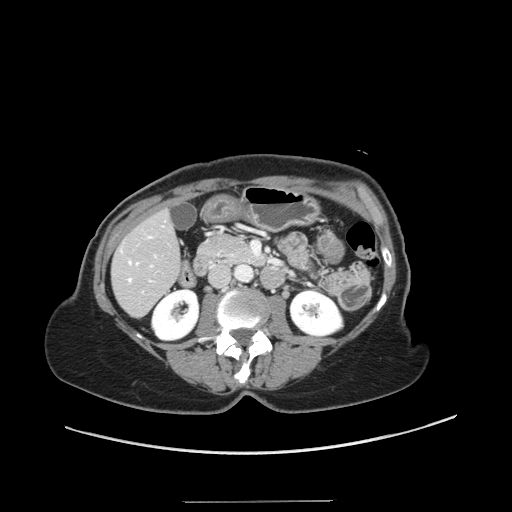
CT scan slice, Abdomen

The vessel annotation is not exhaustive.
Hepatic vessel — bbox(129, 261, 131, 262); bbox(148, 236, 151, 237); bbox(129, 278, 131, 280); bbox(120, 248, 121, 250); bbox(137, 262, 138, 263).